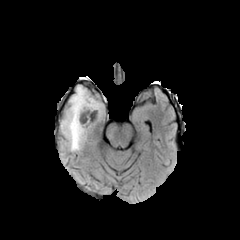
FLAIR MR image.
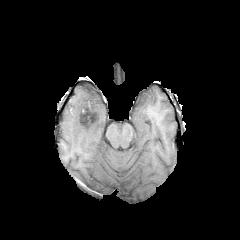
T1-weighted MR image.
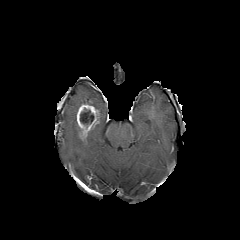
Post-contrast T1-weighted MRI.
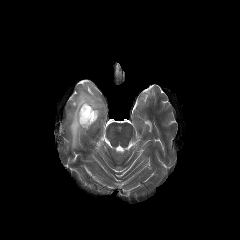
T2-weighted MR image.
Edema: bounding box bbox=[60, 86, 104, 150].
Enhancing tumor: bounding box bbox=[76, 100, 95, 131].
Non-enhancing tumor core: bounding box bbox=[80, 101, 98, 124]; bbox=[76, 116, 86, 138].